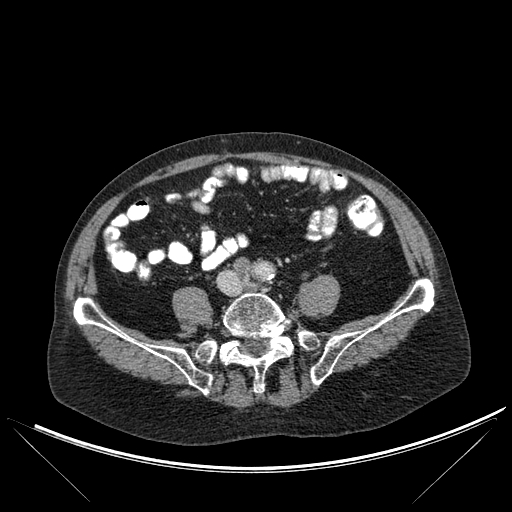
CT image
bone: 73:298:212:394, 195:341:217:361, 298:330:315:349, 311:279:433:384, 219:293:293:392